CT slice. Slice 289 of 689. Abdomen. 512x512 px.
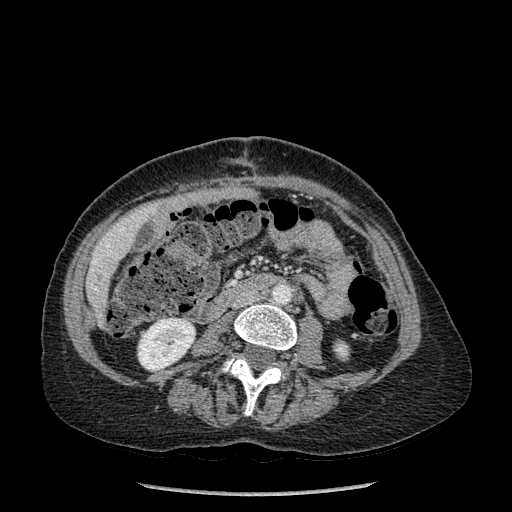

<segmentation>
  <bone>234 303 297 350, 222 354 284 415</bone>
  <kidney>138 318 194 370, 336 344 346 354</kidney>
  <liver>86 206 157 329</liver>
</segmentation>